FLAIR MR image.
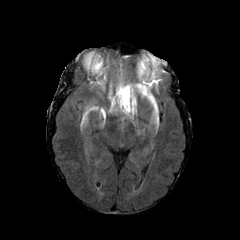
T1-weighted magnetic resonance.
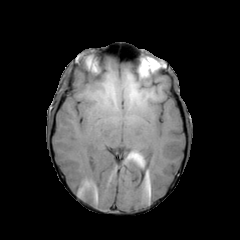
Post-contrast T1-weighted MR image.
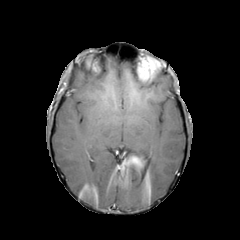
T2-weighted magnetic resonance.
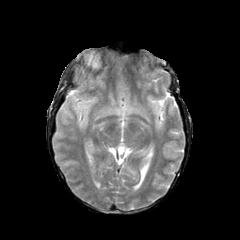
Head
<segmentation>
  <edema>[x1=119, y1=84, x2=129, y2=113], [x1=138, y1=68, x2=160, y2=115]</edema>
</segmentation>